CT scan slice, Liver, Slice 336/455, Field of view 335x335 mm

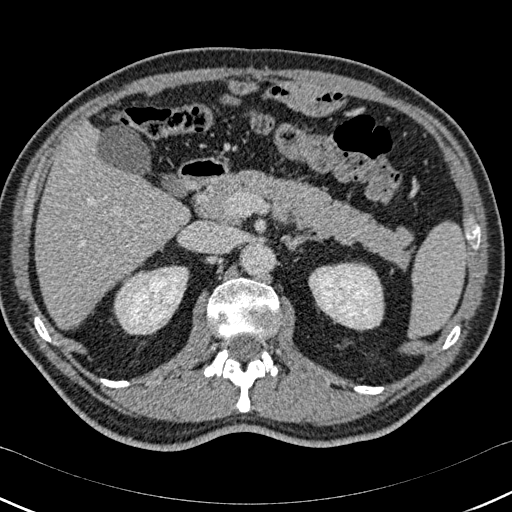

The liver is located at box=[35, 125, 190, 329]. 2 kidney regions are bounded by box=[309, 264, 382, 328]; box=[115, 266, 187, 333]. 7 bone regions are bounded by box=[35, 317, 50, 341]; box=[204, 349, 277, 412]; box=[443, 326, 459, 348]; box=[207, 278, 279, 339]; box=[467, 227, 479, 246]; box=[101, 379, 128, 387]; box=[354, 386, 383, 393].